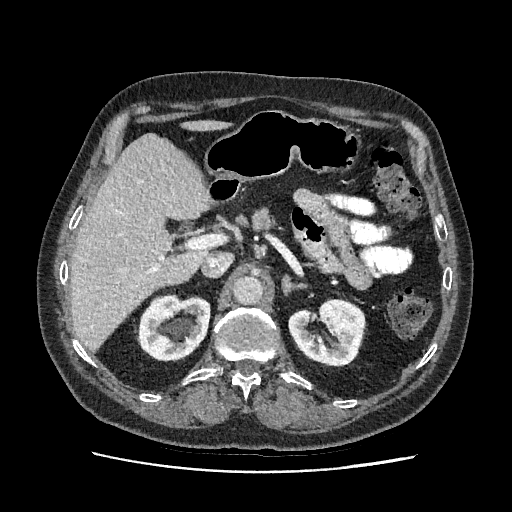 Image size 512x512 | CT
2 liver regions appear at box(71, 134, 212, 350); box(182, 121, 229, 130). 2 kidney regions are bounded by box(289, 300, 364, 365); box(139, 296, 209, 359).